Liver, CT slice, Slice 353 of 455
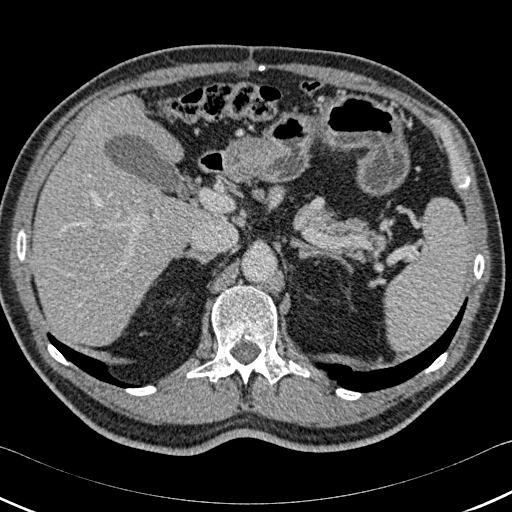
Liver: bounding box 34, 95, 208, 345.
Bone: bounding box 458, 175, 470, 188; 16, 230, 26, 260; 186, 285, 309, 385; 474, 254, 484, 279; 425, 353, 447, 373; 126, 386, 155, 395; 48, 344, 68, 365; 336, 388, 360, 400.
Lung: bounding box 58, 343, 142, 387; 314, 297, 467, 392.